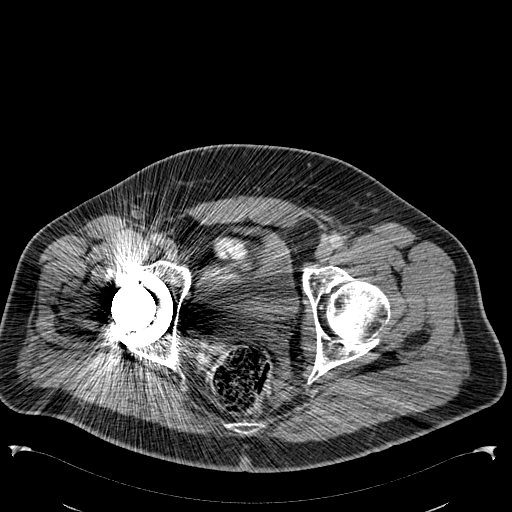

CT slice

<segmentation>
  <urinary_bladder>rect(197, 222, 301, 324)</urinary_bladder>
</segmentation>